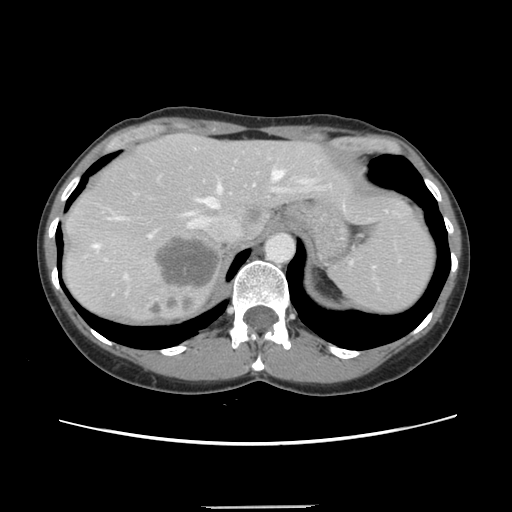
Computed tomography
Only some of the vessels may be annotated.
Hepatic vessel: bounding box x1=188 y1=217 x2=205 y2=226, x1=301 y1=180 x2=311 y2=183, x1=272 y1=188 x2=283 y2=190, x1=185 y1=212 x2=193 y2=215, x1=272 y1=169 x2=282 y2=179, x1=92 y1=244 x2=99 y2=250, x1=317 y1=187 x2=320 y2=187, x1=108 y1=217 x2=122 y2=218, x1=197 y1=197 x2=217 y2=207, x1=123 y1=274 x2=126 y2=277, x1=217 y1=182 x2=220 y2=192, x1=148 y1=233 x2=152 y2=237.
Liver tumor: bounding box x1=248 y1=208 x2=260 y2=222, x1=156 y1=237 x2=220 y2=288.